CT slice; Chest; Slice 564 of 588 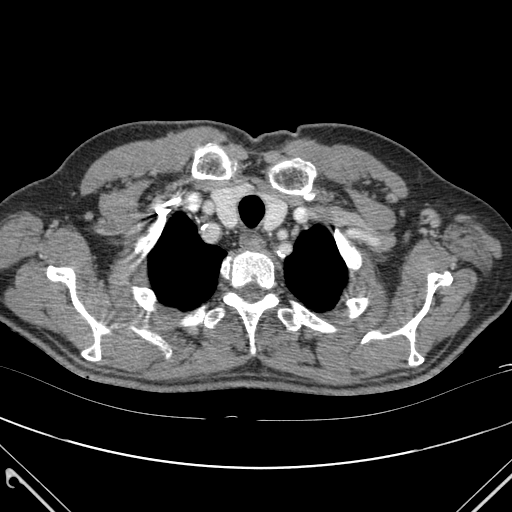
lung: (148,212,226,310), (284,225,347,311) | bone: (224,293,278,352), (182,307,223,327), (47,266,107,360), (334,229,360,268), (137,330,163,348), (137,198,178,255), (278,302,335,332), (362,272,452,365), (347,298,367,317), (221,251,273,288), (133,287,155,310), (192,144,231,179), (271,162,315,199)